Field of view 240x240 mm; Slice index 87
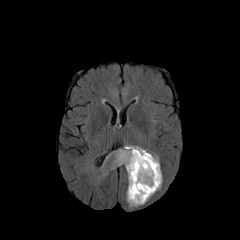
FLAIR MRI.
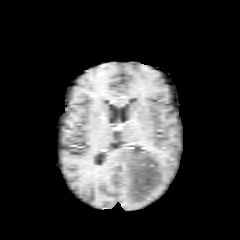
T1-weighted MRI.
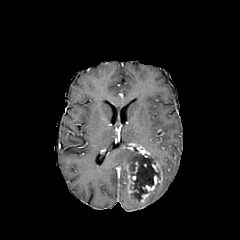
Same slice, post-contrast T1-weighted MR image.
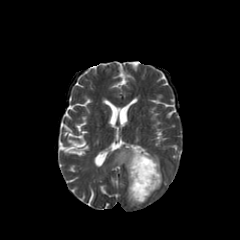
T2-weighted MR.
Edema: bounding box x1=126 y1=183 x2=160 y2=206, x1=111 y1=146 x2=132 y2=186.
Enhancing tumor: bounding box x1=140 y1=170 x2=161 y2=201, x1=128 y1=162 x2=138 y2=184, x1=128 y1=143 x2=152 y2=157.
Non-enhancing tumor core: bounding box x1=127 y1=149 x2=160 y2=202.